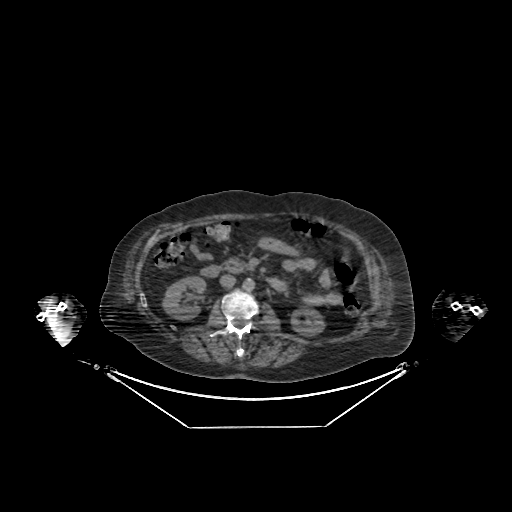

Abdomen, CT slice
* kidney: 291, 305, 324, 336; 162, 276, 206, 320
* liver: 259, 237, 284, 244